FLAIR MR.
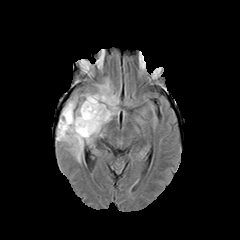
T1-weighted MRI.
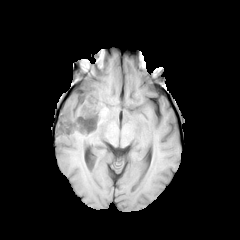
Post-contrast T1-weighted MR.
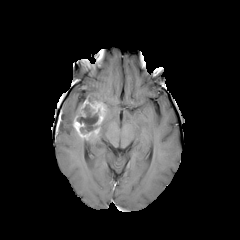
T2-weighted MRI.
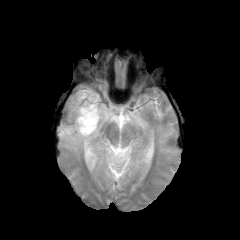
Segmented structures:
- enhancing tumor: [73, 117, 97, 137], [78, 100, 106, 126]
- edema: [57, 93, 101, 162], [84, 80, 119, 129]
- non-enhancing tumor core: [77, 104, 99, 134]